Slice index 115
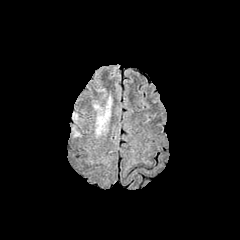
FLAIR MRI.
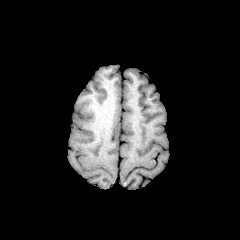
T1-weighted MRI.
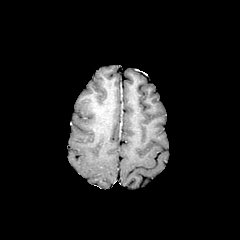
Post-contrast T1-weighted MR image of the same slice.
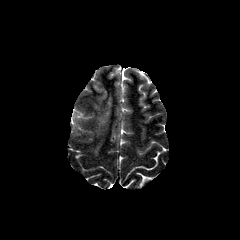
Same slice, T2-weighted MRI.
Edema: {"x1": 93, "y1": 103, "x2": 110, "y2": 131}.